Slice index 97
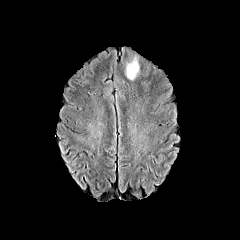
FLAIR MRI.
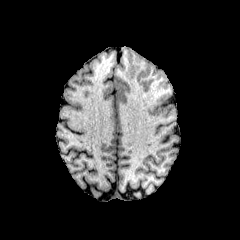
T1-weighted MR image of the same slice.
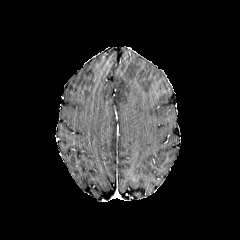
Same slice, post-contrast T1-weighted MR image.
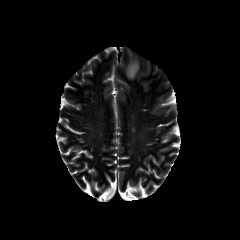
T2-weighted magnetic resonance of the same slice.
edema:
  - rect(125, 59, 139, 79)